Image size 240x240. Slice 100 of 155. Head.
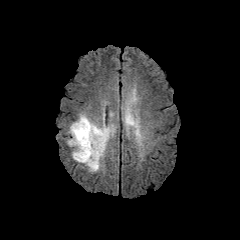
FLAIR MR.
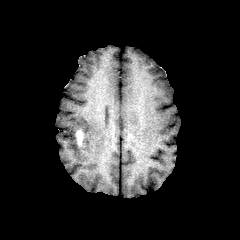
T1-weighted MR image.
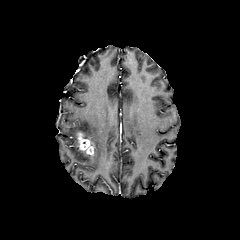
Post-contrast T1-weighted MR image of the same slice.
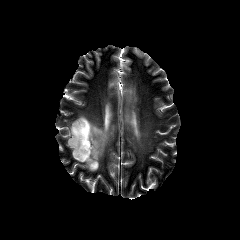
T2-weighted MR.
Edema: bounding box (left=66, top=114, right=117, bottom=171), (left=120, top=102, right=137, bottom=128).
Enhancing tumor: bounding box (left=78, top=132, right=93, bottom=154).
Non-enhancing tumor core: bounding box (left=72, top=128, right=85, bottom=149).